CT slice. Slice 204 of 574. 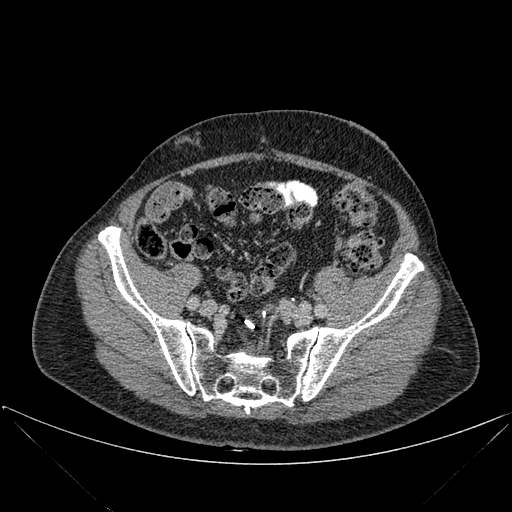

bone: bbox(98, 226, 423, 413)